Slice 469 of 811, CT slice 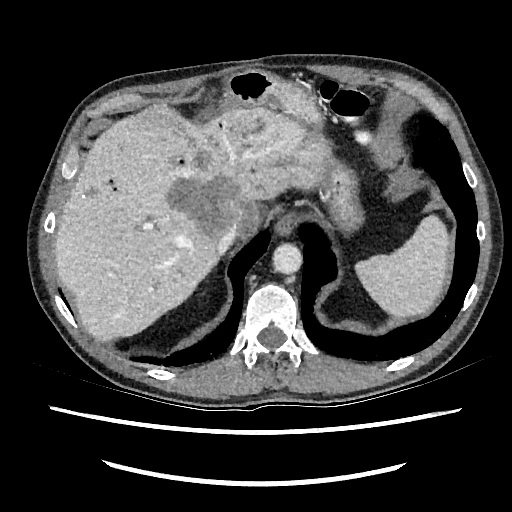 Hepatic lesion — (191, 149, 211, 171), (85, 187, 96, 197), (165, 175, 258, 238), (169, 156, 183, 165).
Liver — (55, 104, 331, 339).